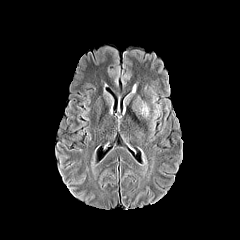
FLAIR MRI.
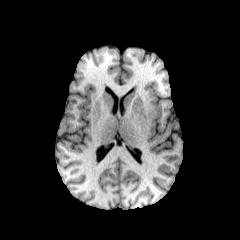
T1-weighted MR of the same slice.
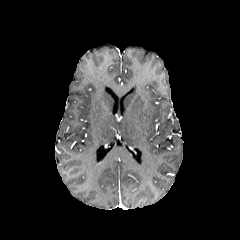
Post-contrast T1-weighted MRI of the same slice.
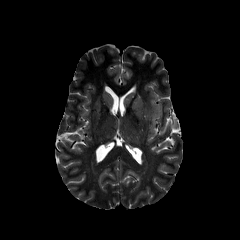
T2-weighted MR.
Brain.
Edema = 138, 96, 161, 127.